Image size 512x512 | Image width 432 mm | Slice 395 of 986 | CT 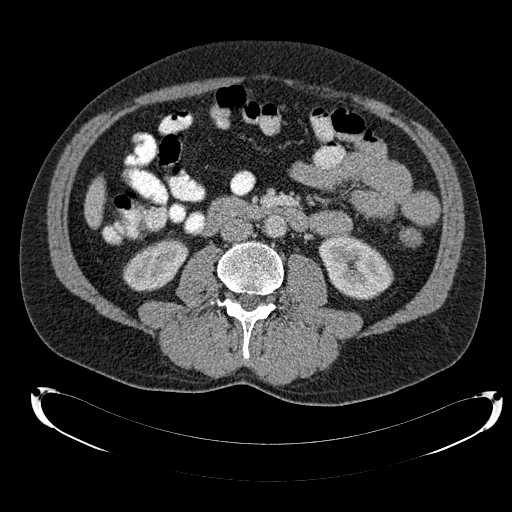
Liver = <box>86,179,104,226</box>.
Kidney = <box>319,234,392,298</box>, <box>124,241,186,290</box>.